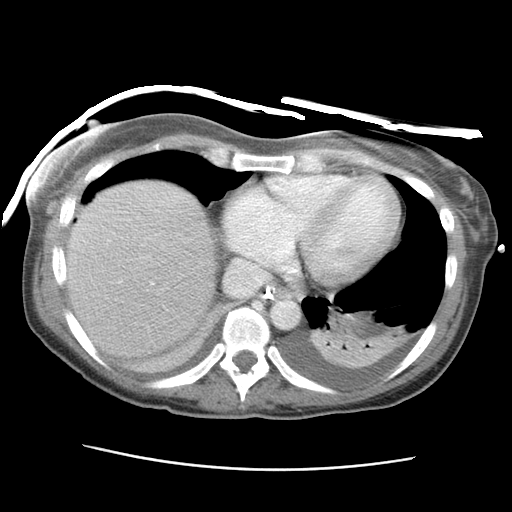 CT image

Liver: bounding box [x1=65, y1=181, x2=214, y2=358].